Computed tomography | Abdomen | Slice index 29

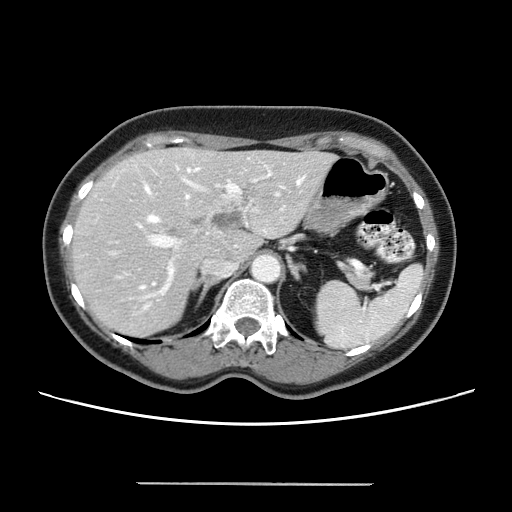
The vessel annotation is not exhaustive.
Findings:
- liver tumor: 213 212 241 227
- hepatic vessel: 146 188 149 192, 268 173 270 175, 188 169 197 171, 159 265 172 293, 227 182 233 189, 149 216 157 221, 151 236 174 246, 141 286 143 288, 297 178 302 183